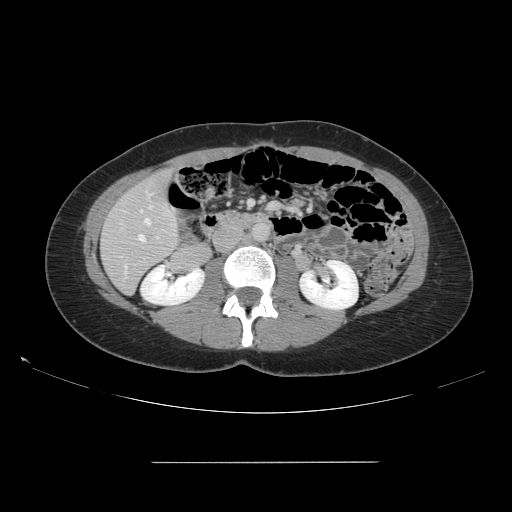
Image size 512x512 | Computed tomography | Liver
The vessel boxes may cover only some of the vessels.
• hepatic vessel: (146,190,147,192), (149,205,152,208), (124,266,127,278), (120,222,125,229), (149,193,152,194), (145,219,150,224), (155,237,158,238), (138,234,145,241)